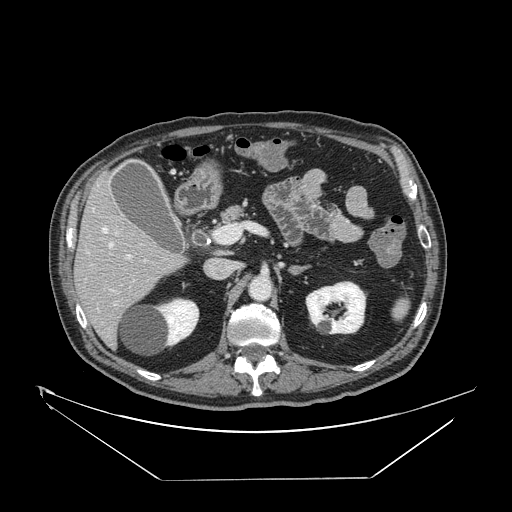 Computed tomography. Image size 512x512. The pancreas lies within (left=214, top=204, right=249, bottom=229).